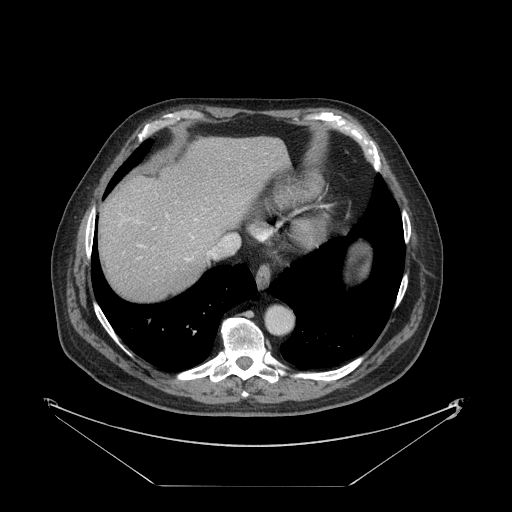

512x512 px. CT slice. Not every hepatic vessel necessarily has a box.
Hepatic vessel — 137,244,141,246.